Slice index 571 | CT scan slice 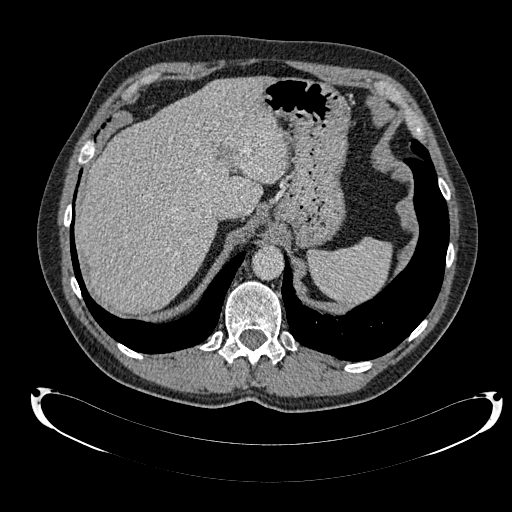 {
  "liver": [
    "(x1=78, y1=76, x2=288, y2=312)"
  ]
}